CT scan slice, Image size 512x512, Slice index 116
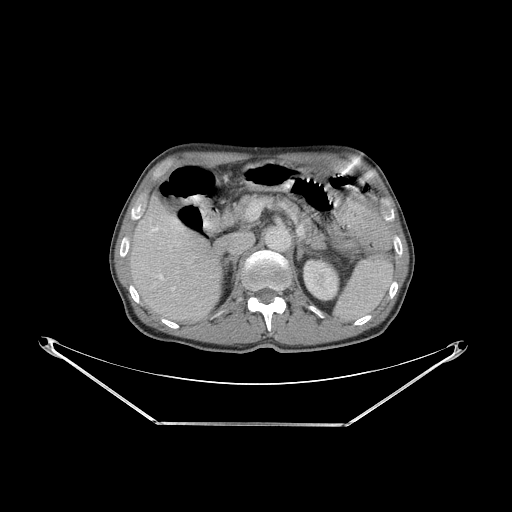 bone:
  - [389,282,397,298]
  - [132,208,139,218]
  - [120,238,128,256]
  - [162,319,178,328]
  - [394,237,402,254]
  - [354,316,370,324]
  - [130,286,138,302]
  - [248,297,285,330]
  - [243,251,290,291]
kidney:
  - [304,261,336,299]
liver:
  - [131,198,221,319]